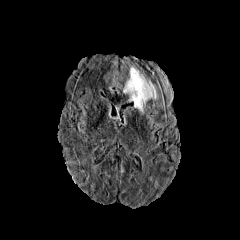
FLAIR magnetic resonance.
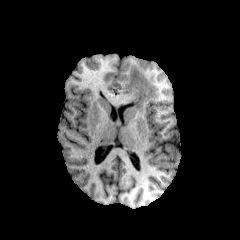
T1-weighted MR.
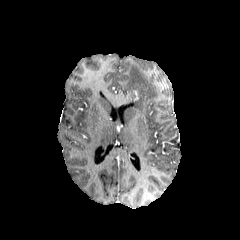
Post-contrast T1-weighted MR.
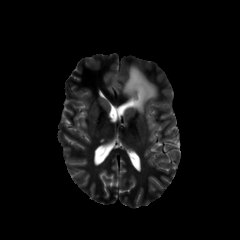
Same slice, T2-weighted MR.
Image size 240x240.
edema:
  - (left=123, top=68, right=157, bottom=113)